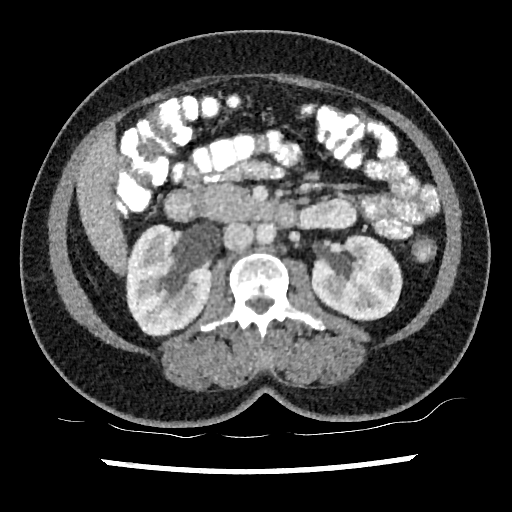

CT scan slice
The liver appears at (77,132,125,269). 2 kidney regions are located at (312,236,401,319), (127,225,210,334).